Head | 240x240 px
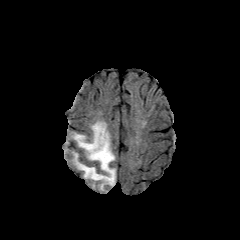
FLAIR MR.
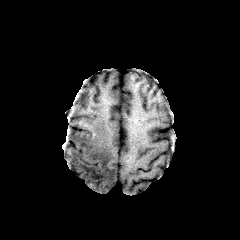
T1-weighted magnetic resonance.
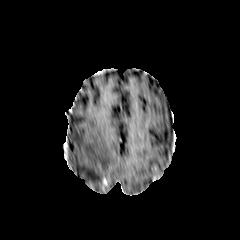
Post-contrast T1-weighted MR image.
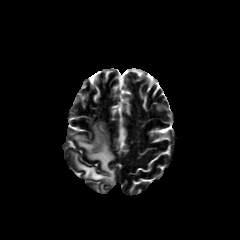
Same slice, T2-weighted MR image.
<segmentation>
  <non-enhancing_tumor_core>bbox=[94, 173, 108, 183]</non-enhancing_tumor_core>
  <edema>bbox=[72, 121, 115, 191]</edema>
</segmentation>